Abdomen | Computed tomography 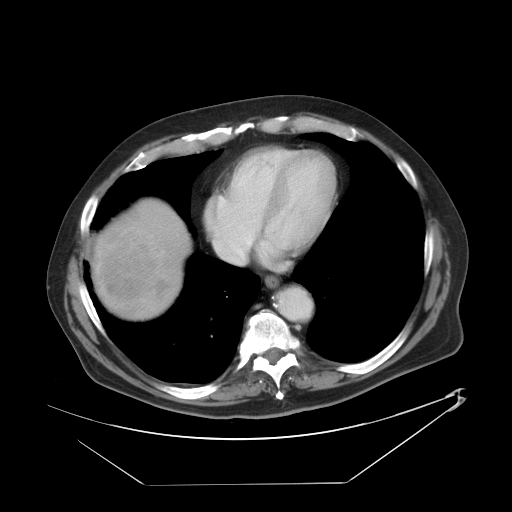 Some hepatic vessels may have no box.
Liver tumor = 100, 232, 173, 314.